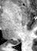

Hippocampus, MR, Image size 37x51
Segmented structures:
• posterior hippocampus: 8, 40, 19, 44